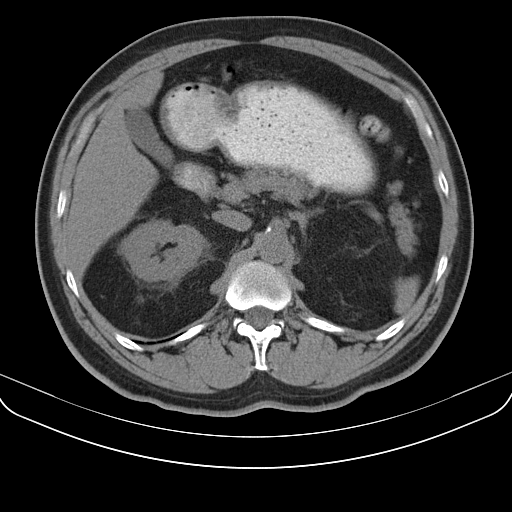

Abdomen. CT.

Annotated regions:
• spleen: bbox=[395, 278, 417, 309]